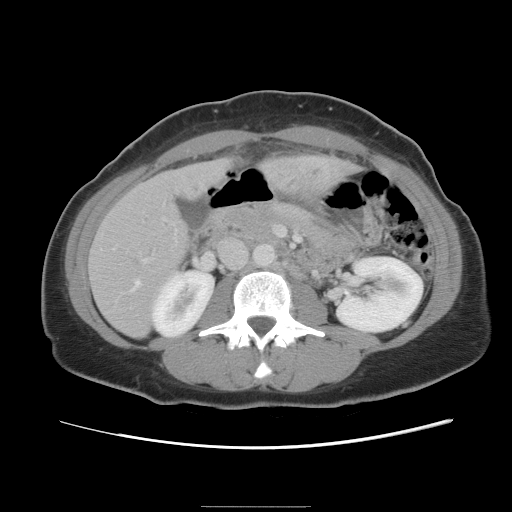 CT. Abdomen.

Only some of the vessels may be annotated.
The liver tumor is located at <box>278,165,326,200</box>. 3 hepatic vessel regions are bounded by <box>200,184,201,186</box>, <box>131,280,139,290</box>, <box>142,258,146,261</box>.